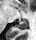

36x40; Medial temporal lobe; Magnetic resonance

posterior hippocampus: [15, 20, 27, 29]